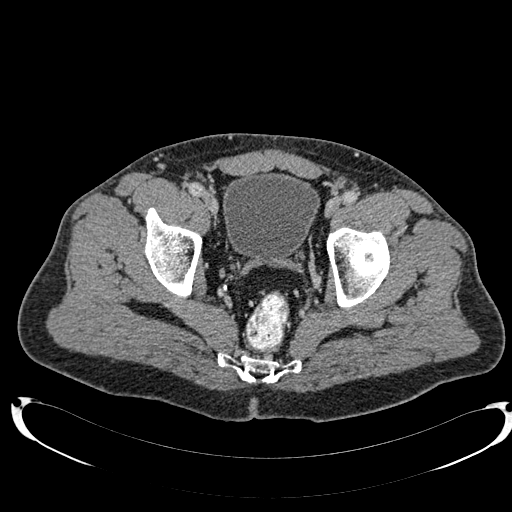
CT scan slice
* urinary bladder: 223 171 319 266